CT image
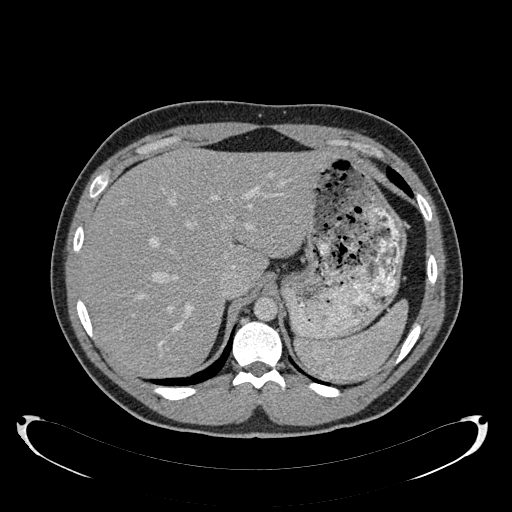 Liver = (80, 147, 331, 375).